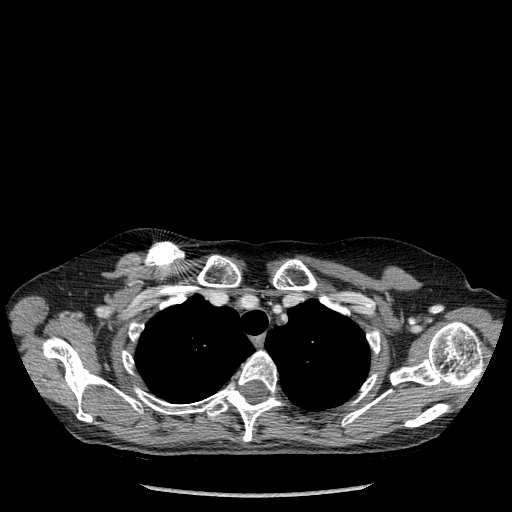 Image size 512x512, Chest, CT image

bone: [x1=353, y1=374, x2=377, y2=403], [x1=121, y1=350, x2=133, y2=373], [x1=366, y1=330, x2=380, y2=354], [x1=197, y1=255, x2=240, y2=289], [x1=128, y1=322, x2=143, y2=341], [x1=342, y1=389, x2=392, y2=426], [x1=273, y1=259, x2=317, y2=291], [x1=157, y1=286, x2=188, y2=309], [x1=404, y1=404, x2=449, y2=427], [x1=42, y1=337, x2=282, y2=441], [x1=319, y1=294, x2=349, y2=314], [x1=390, y1=321, x2=483, y2=389] | lung: [x1=265, y1=299, x2=369, y2=410], [x1=135, y1=294, x2=267, y2=403]